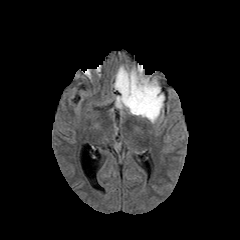
FLAIR MRI.
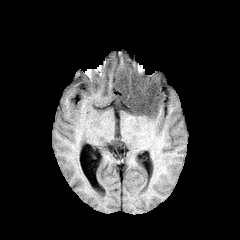
T1-weighted MR image of the same slice.
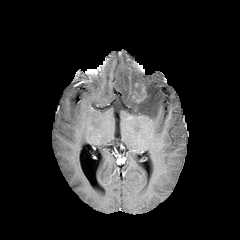
Post-contrast T1-weighted MR image.
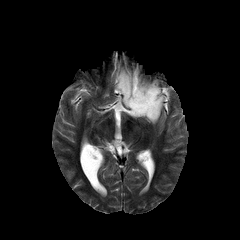
Same slice, T2-weighted MR.
Head
Findings:
* non-enhancing tumor core: 120:77:157:114
* edema: 113:65:168:124